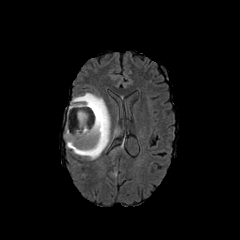
FLAIR magnetic resonance.
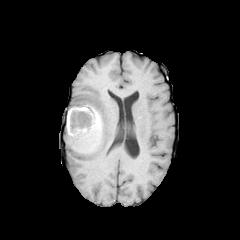
T1-weighted MR.
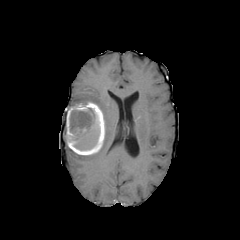
Post-contrast T1-weighted MR.
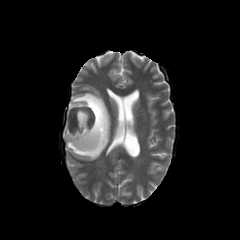
Same slice, T2-weighted magnetic resonance.
Image size 240x240; Head
enhancing tumor: l=65, t=102, r=105, b=155 | non-enhancing tumor core: l=69, t=108, r=99, b=148 | edema: l=69, t=92, r=111, b=160